Slice index 53 | Head
FLAIR MR.
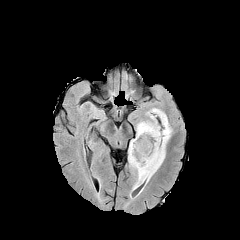
T1-weighted MR.
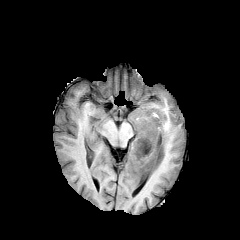
Post-contrast T1-weighted magnetic resonance.
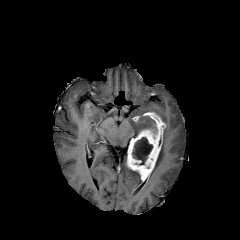
T2-weighted magnetic resonance.
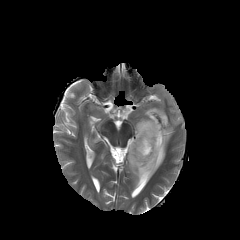
<segmentation>
  <edema>132,170,143,188; 134,120,148,136; 145,108,172,179</edema>
  <non-enhancing_tumor_core>132,137,153,165; 138,116,157,135</non-enhancing_tumor_core>
  <enhancing_tumor>127,112,165,181</enhancing_tumor>
</segmentation>